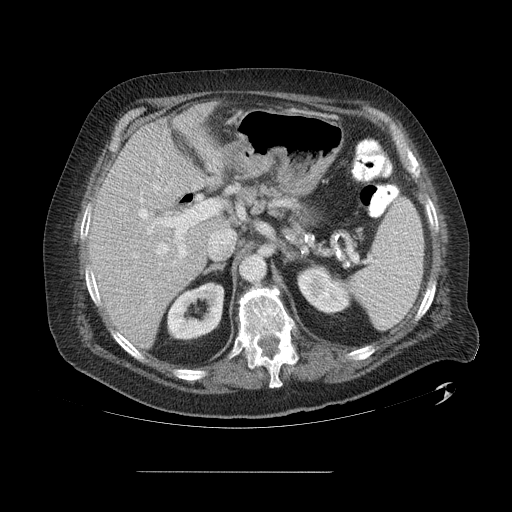

CT image
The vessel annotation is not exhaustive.
<segmentation>
  <hepatic_vessel>{"x1": 139, "y1": 198, "x2": 143, "y2": 202}, {"x1": 168, "y1": 182, "x2": 171, "y2": 185}, {"x1": 162, "y1": 200, "x2": 217, "y2": 257}, {"x1": 165, "y1": 188, "x2": 167, "y2": 191}, {"x1": 172, "y1": 261, "x2": 175, "y2": 265}, {"x1": 147, "y1": 224, "x2": 154, "y2": 234}, {"x1": 149, "y1": 283, "x2": 151, "y2": 286}, {"x1": 154, "y1": 184, "x2": 158, "y2": 192}, {"x1": 140, "y1": 209, "x2": 152, "y2": 218}, {"x1": 156, "y1": 243, "x2": 168, "y2": 257}</hepatic_vessel>
</segmentation>